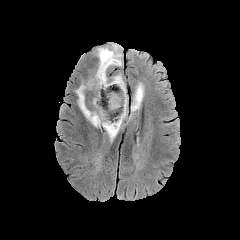
FLAIR MR.
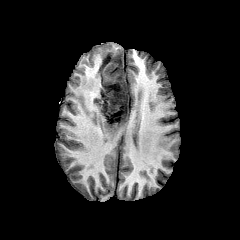
Same slice, T1-weighted magnetic resonance.
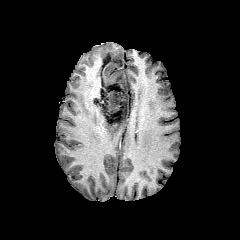
Post-contrast T1-weighted MR.
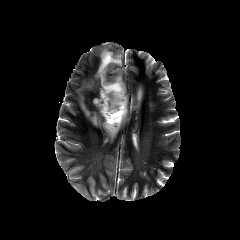
Same slice, T2-weighted MRI.
Head.
{"edema": ["76:44:143:141"], "non-enhancing_tumor_core": ["101:82:126:125", "99:56:111:68"]}